CT image, Chest
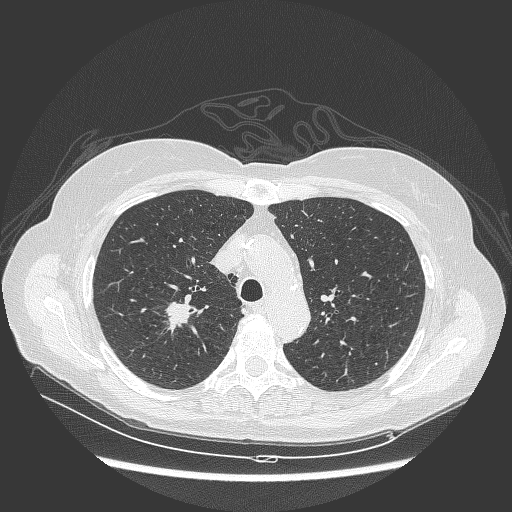

Lung tumor — bbox=[163, 301, 196, 334].